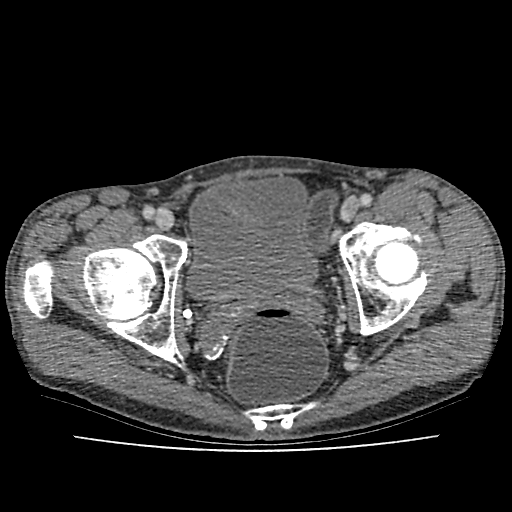 Lower abdomen; 512x512; CT
Urinary bladder at 186:173:318:302.